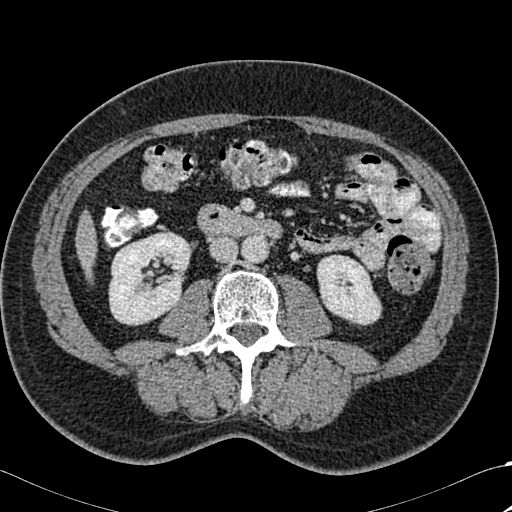
Liver. Computed tomography.

The bone lies within 179,271,293,403. 2 kidney regions are bounded by 109,233,189,324; 318,255,380,324. The liver is at 76,219,95,258.